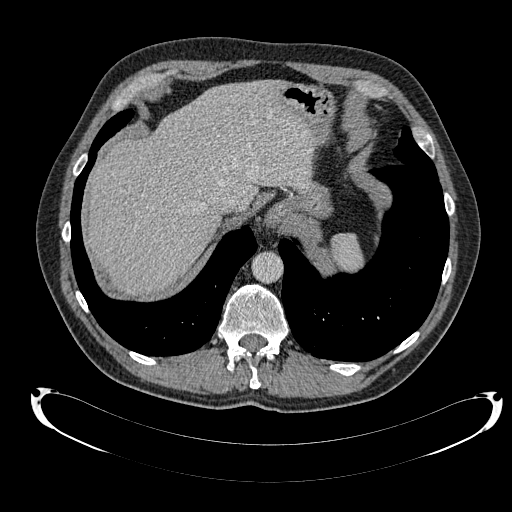
Abdomen. CT slice.

The liver is at bbox=[89, 81, 318, 293].